FLAIR MR image.
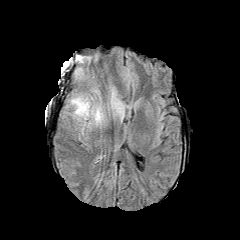
T1-weighted MR.
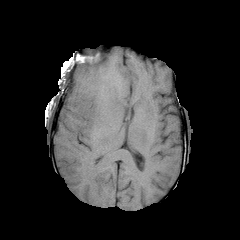
Post-contrast T1-weighted MR image.
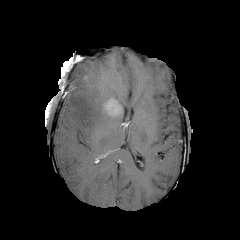
T2-weighted MR image.
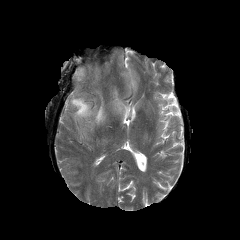
Brain.
The enhancing tumor lies within box=[104, 99, 122, 115]. 2 edema regions appear at box=[69, 95, 104, 127]; box=[74, 68, 83, 77].